Field of view 363 mm wide, 5.00 mm slice spacing | CT slice | 512x512 px

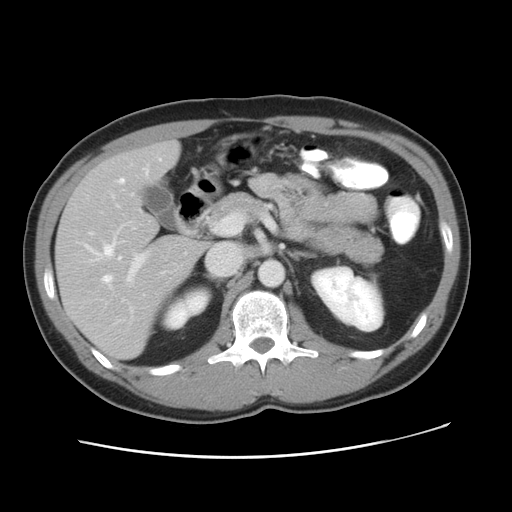
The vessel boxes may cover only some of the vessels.
<segmentation>
  <hepatic_vessel>(left=126, top=251, right=148, bottom=283), (left=78, top=225, right=123, bottom=262), (left=122, top=298, right=124, bottom=300), (left=158, top=157, right=160, bottom=159), (left=101, top=274, right=113, bottom=287), (left=118, top=177, right=124, bottom=183), (left=144, top=167, right=148, bottom=174)</hepatic_vessel>
</segmentation>